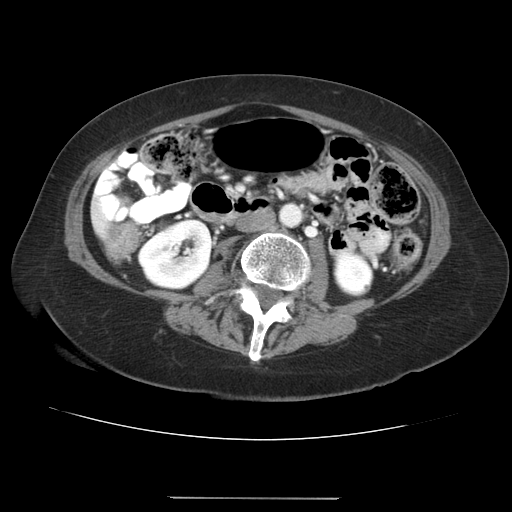
CT slice | 512x512 px
Annotated regions:
• colon tumor: left=115, top=221, right=139, bottom=255